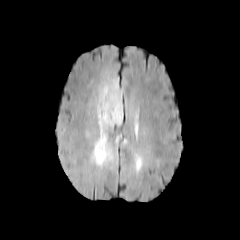
FLAIR MRI.
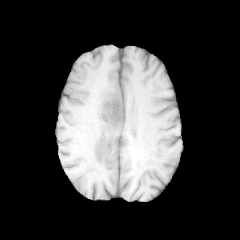
T1-weighted MRI of the same slice.
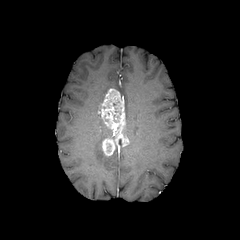
Same slice, post-contrast T1-weighted MR image.
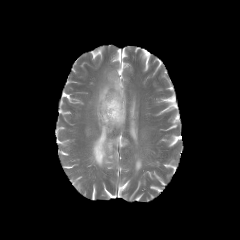
T2-weighted MR.
240x240 | Brain
Findings:
• edema: (136,159,142,172), (97,80,121,108), (92,112,111,166)
• enhancing tumor: (98,88,130,155)